Slice 54 of 155 | Brain
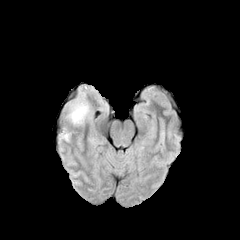
FLAIR magnetic resonance.
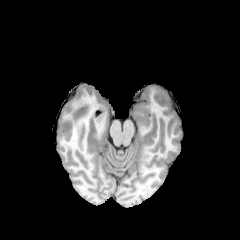
Same slice, T1-weighted MR.
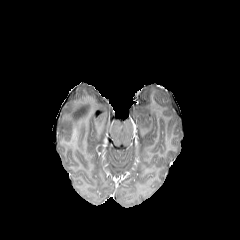
Post-contrast T1-weighted MR image.
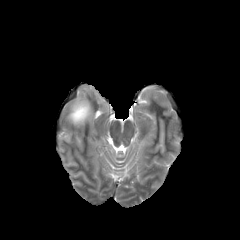
Same slice, T2-weighted MR image.
The non-enhancing tumor core appears at <box>74,100,88,121</box>. 2 edema regions are located at <box>60,131,77,141</box>, <box>66,89,91,127</box>.